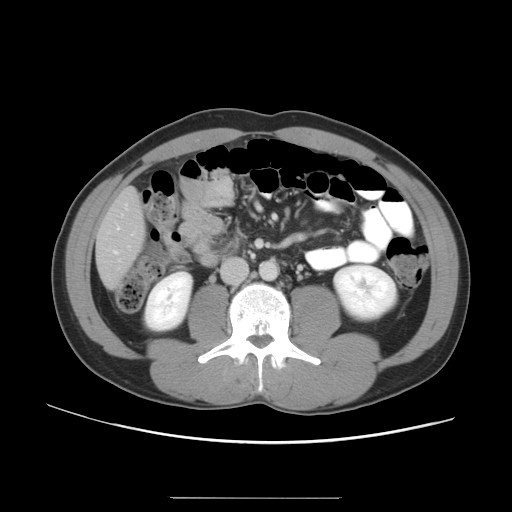

CT scan slice.

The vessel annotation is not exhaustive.
7 hepatic vessel regions are bounded by <bbox>126, 205, 127, 208</bbox>, <bbox>114, 251, 118, 253</bbox>, <bbox>133, 232, 135, 234</bbox>, <bbox>119, 259, 121, 260</bbox>, <bbox>118, 226, 119, 228</bbox>, <bbox>122, 214, 123, 216</bbox>, <bbox>129, 246, 130, 248</bbox>.